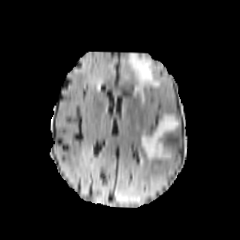
FLAIR MR image.
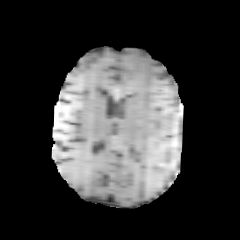
T1-weighted MRI of the same slice.
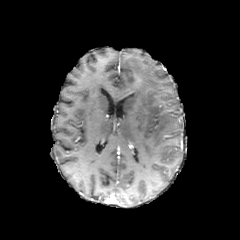
Post-contrast T1-weighted MR image.
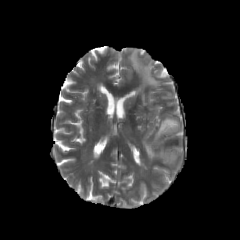
T2-weighted MRI of the same slice.
240x240
<segmentation>
  <edema>(129, 50, 161, 103), (141, 114, 179, 160)</edema>
</segmentation>